FLAIR MRI.
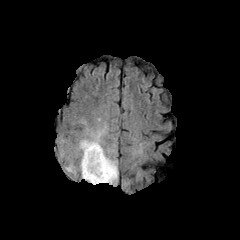
T1-weighted magnetic resonance.
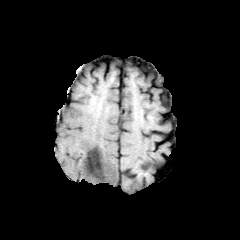
Post-contrast T1-weighted MR image.
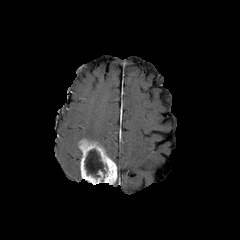
T2-weighted magnetic resonance.
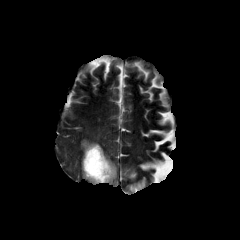
Head. Image size 240x240.
The enhancing tumor is bounded by box=[78, 139, 117, 184]. The edema appears at box=[57, 115, 118, 183]. The non-enhancing tumor core lies within box=[84, 148, 107, 178].